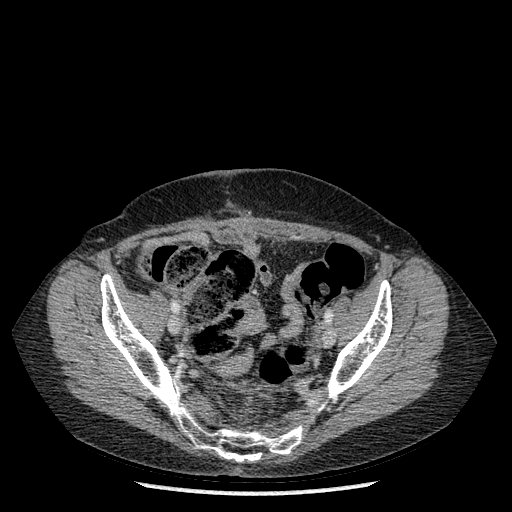

Computed tomography.
bone:
  - {"x1": 100, "y1": 274, "x2": 303, "y2": 462}
  - {"x1": 325, "y1": 280, "x2": 392, "y2": 401}